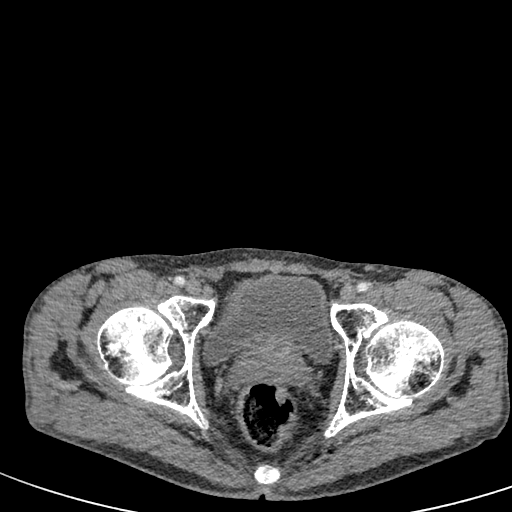 Pelvis | CT image

Urinary bladder — bbox(203, 273, 333, 365).